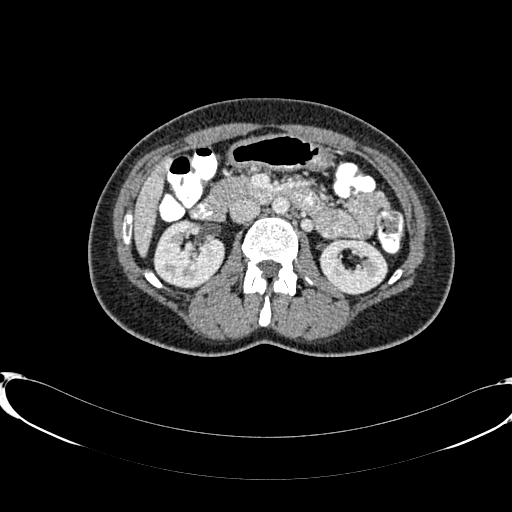

Computed tomography

The liver lies within left=133, top=160, right=167, bottom=256. 2 kidney regions appear at left=321, top=241, right=386, bottom=292; left=155, top=222, right=223, bottom=286.